Slice index 113.
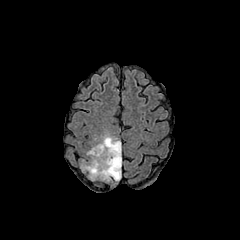
FLAIR MR.
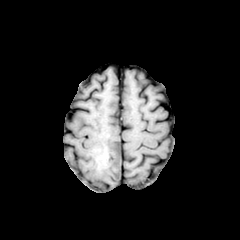
Same slice, T1-weighted MR image.
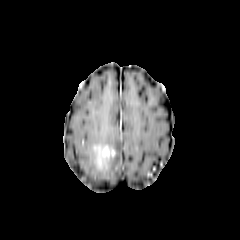
Post-contrast T1-weighted magnetic resonance.
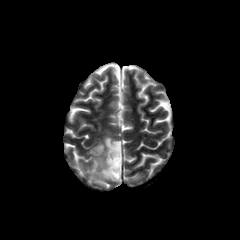
T2-weighted MR.
The enhancing tumor appears at {"x1": 95, "y1": 146, "x2": 115, "y2": 161}. The edema is located at {"x1": 81, "y1": 132, "x2": 121, "y2": 181}. The non-enhancing tumor core lies within {"x1": 93, "y1": 144, "x2": 120, "y2": 173}.